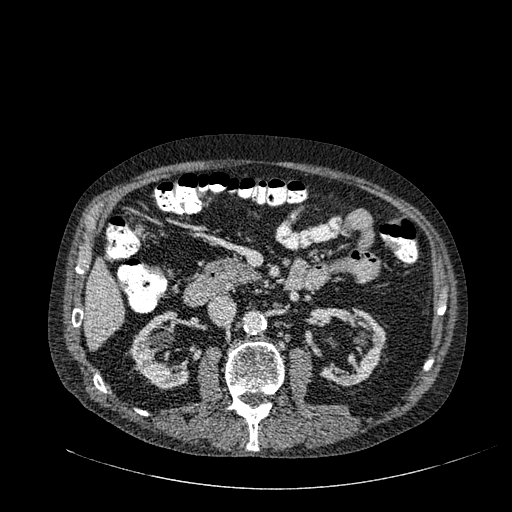 Abdomen. Computed tomography.
Liver = (85,258,122,350).
Kidney = (191,317,204,328), (129,311,188,389), (320,308,386,385).